Field of view 440x440 mm, Abdomen, CT slice, Slice 89 of 161 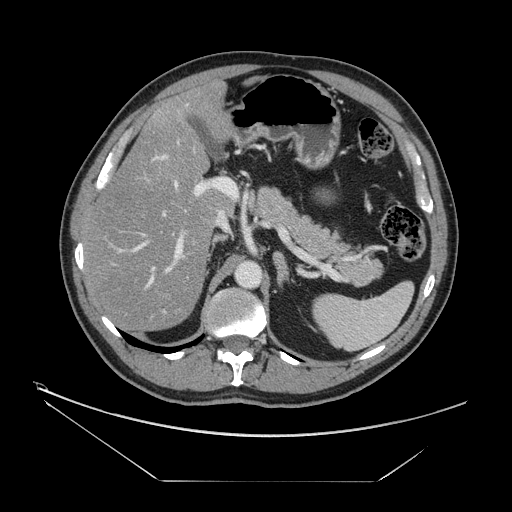
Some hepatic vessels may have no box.
Hepatic vessel — bbox(167, 268, 170, 270); bbox(152, 267, 154, 269); bbox(175, 183, 177, 186); bbox(134, 245, 142, 249); bbox(219, 211, 222, 212); bbox(161, 155, 166, 158); bbox(147, 277, 152, 286); bbox(176, 238, 181, 257).